FLAIR MR image.
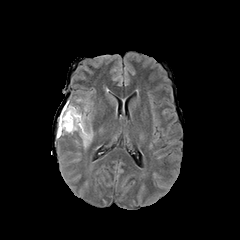
T1-weighted MR.
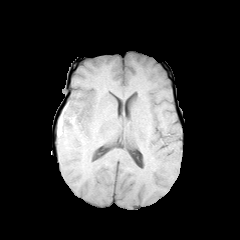
Post-contrast T1-weighted MR image.
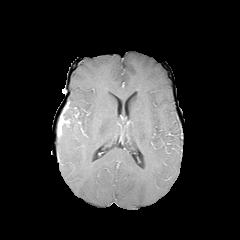
T2-weighted magnetic resonance.
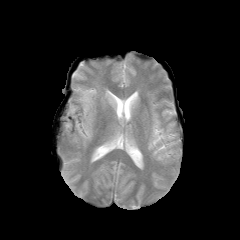
edema: <box>61,95,93,147</box>